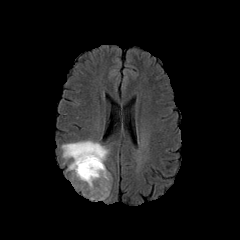
FLAIR magnetic resonance.
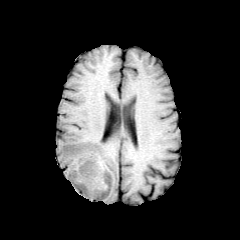
T1-weighted MRI.
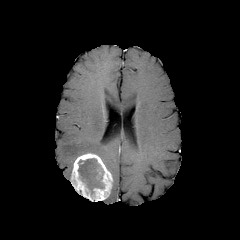
Post-contrast T1-weighted magnetic resonance.
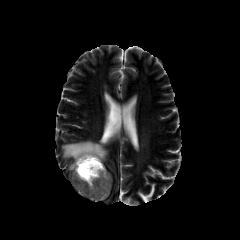
T2-weighted MRI of the same slice.
Image size 240x240
The non-enhancing tumor core is bounded by [78,158,103,188]. The enhancing tumor is bounded by [70,153,112,201]. The edema appears at [61,140,109,172].